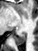
MR image, 38x51 px, Medial temporal lobe
Annotated regions:
- posterior hippocampus: [15,33,25,45]